CT image | Slice 471/771 | Abdomen

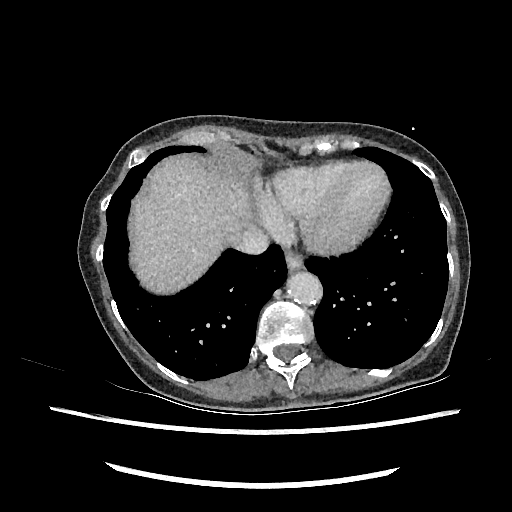

The liver appears at box(133, 160, 251, 292).